Head | Field of view 240 mm wide, 1.00 mm slice spacing
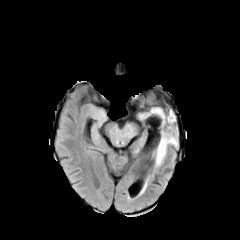
FLAIR MR image.
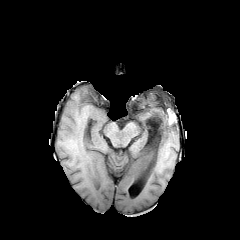
T1-weighted MR.
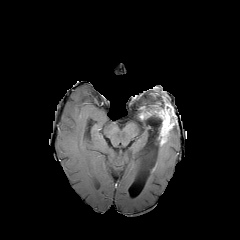
Same slice, post-contrast T1-weighted MR image.
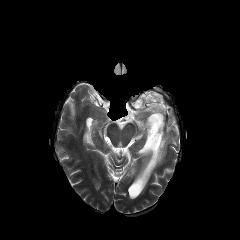
Same slice, T2-weighted magnetic resonance.
The edema is bounded by (152,126,178,168). The enhancing tumor is at (140,104,175,145).